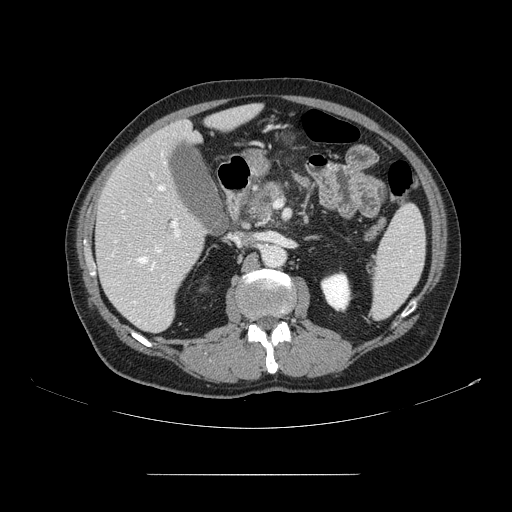 CT. 512x512 px.

The pancreas is at region(245, 180, 292, 220).